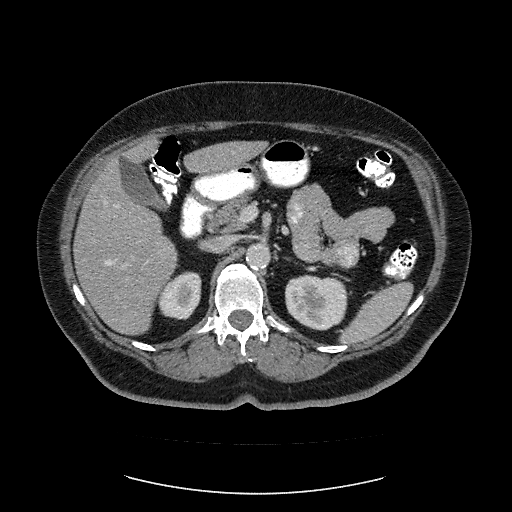 CT scan slice. Abdomen.

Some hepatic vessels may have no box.
8 hepatic vessel regions are located at l=132, t=256, r=133, b=258; l=122, t=264, r=126, b=267; l=106, t=259, r=116, b=264; l=228, t=169, r=236, b=172; l=218, t=174, r=223, b=174; l=104, t=201, r=106, b=205; l=116, t=296, r=118, b=298; l=115, t=205, r=118, b=207.